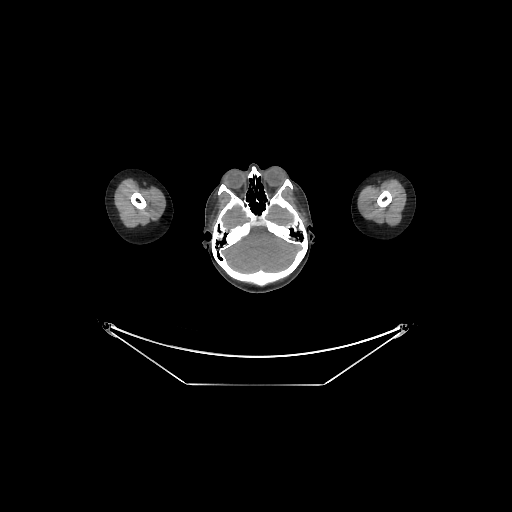
512x512 px | CT image
3 brain regions are bounded by (x1=267, y1=204, x2=292, y2=225), (x1=222, y1=225, x2=298, y2=271), (x1=223, y1=206, x2=248, y2=227).